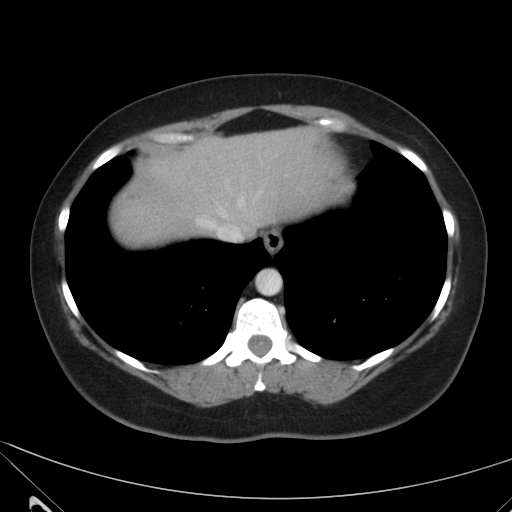

CT image; Image size 512x512

liver: left=116, top=127, right=337, bottom=242